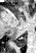

MR
The posterior hippocampus is located at x1=15, y1=36, x2=26, y2=46.